Abdomen. CT image. Slice 501/677. Field of view 367 mm wide, 0.70 mm slice spacing. 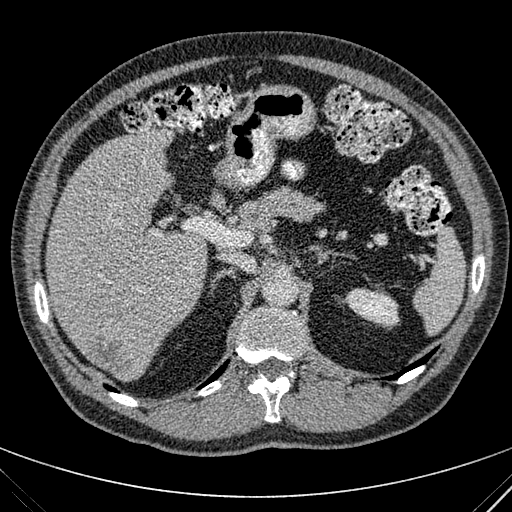

The kidney is located at (left=345, top=289, right=398, bottom=325). The liver is bounded by (left=46, top=127, right=205, bottom=380). The hepatic lesion is at (left=84, top=333, right=130, bottom=372).